FLAIR MRI.
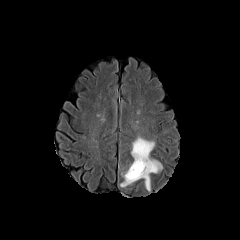
T1-weighted MR.
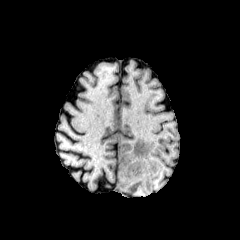
Post-contrast T1-weighted MR.
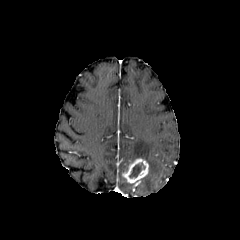
T2-weighted MRI.
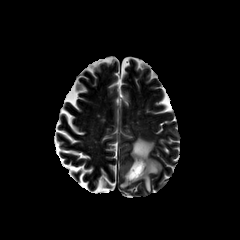
Brain
Segmented structures:
- edema: box=[130, 136, 162, 173]; box=[144, 175, 150, 191]
- enhancing tumor: box=[121, 158, 148, 184]
- non-enhancing tumor core: box=[128, 164, 141, 177]